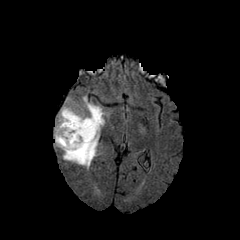
FLAIR magnetic resonance.
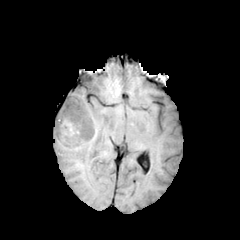
T1-weighted magnetic resonance.
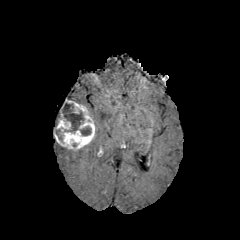
Post-contrast T1-weighted MR image of the same slice.
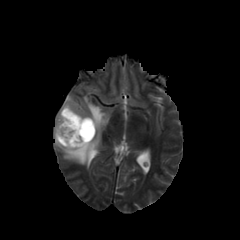
T2-weighted MRI.
Annotated regions:
• edema: region(55, 95, 111, 170)
• enhancing tumor: region(53, 98, 94, 150)
• non-enhancing tumor core: region(54, 129, 64, 142); region(60, 103, 91, 136)